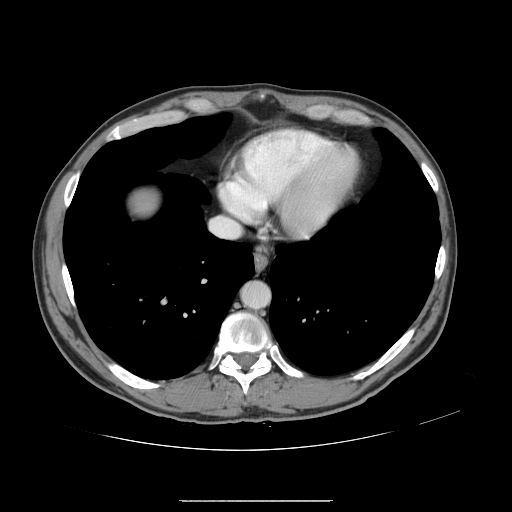 CT scan slice

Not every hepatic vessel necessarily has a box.
{"hepatic_vessel": ["230 230 235 232"]}